Slice index 420; Image size 512x512; CT scan slice
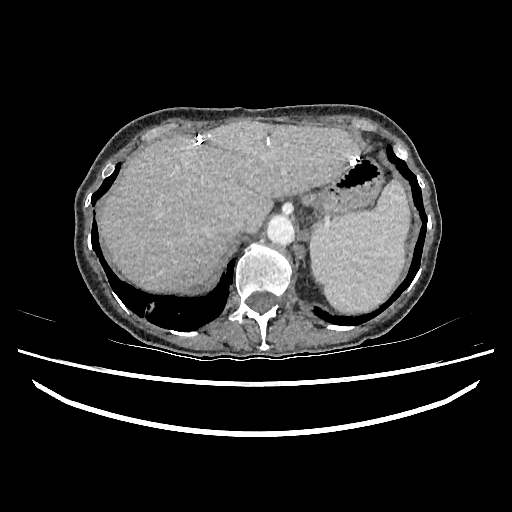
The liver is at [102,121,360,290].